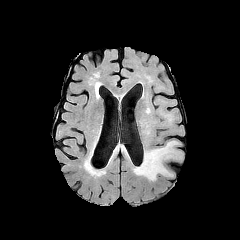
FLAIR MR.
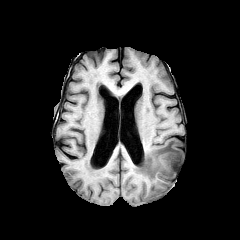
T1-weighted MRI.
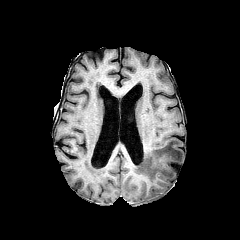
Post-contrast T1-weighted MR.
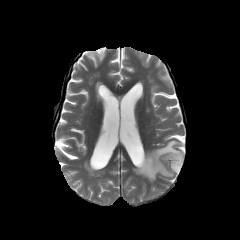
T2-weighted MRI of the same slice.
Head
Edema = (132, 141, 181, 180).